CT scan slice; Slice 29 of 37; Abdomen

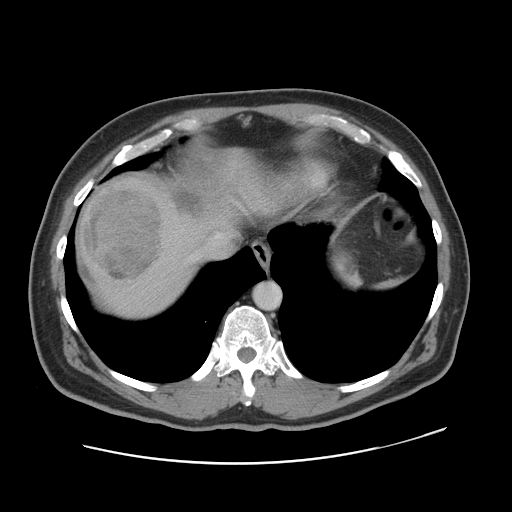 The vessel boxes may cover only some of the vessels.
<segmentation>
  <hepatic_vessel>191 248 223 261</hepatic_vessel>
  <liver_tumor>82 188 163 282</liver_tumor>
</segmentation>